Pelvis. CT. 512x512. Slice index 78. 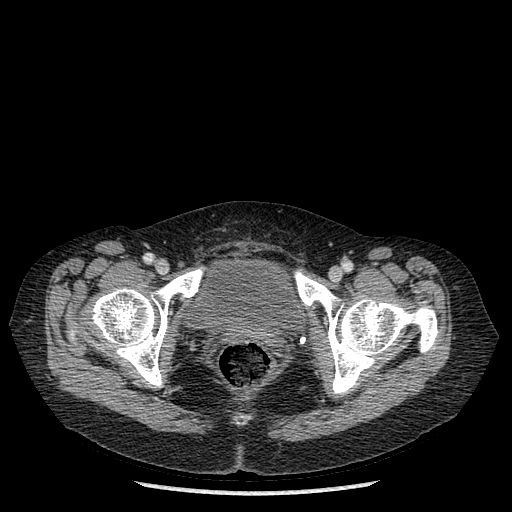
{"bone": ["box=[88, 267, 204, 387]", "box=[294, 271, 438, 395]", "box=[68, 326, 76, 344]"], "urinary_bladder": ["box=[188, 255, 303, 341]"]}